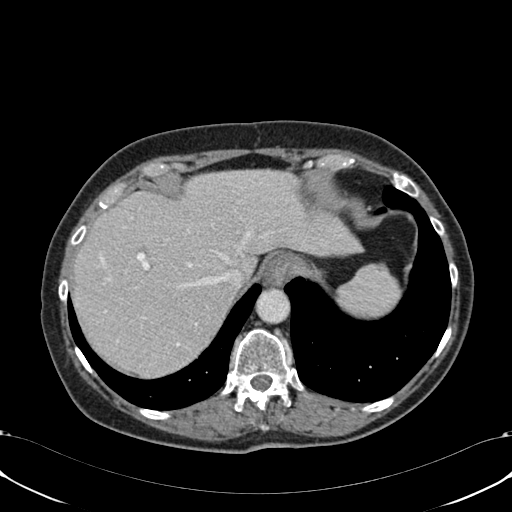 Liver | 512x512 | CT image

<segmentation>
  <liver><bbox>73, 170, 360, 375</bbox></liver>
</segmentation>